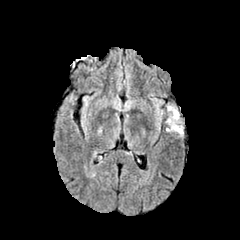
FLAIR MR image.
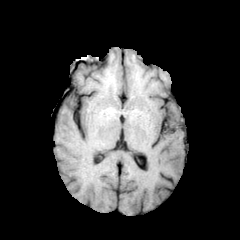
T1-weighted MR.
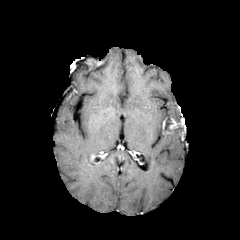
Post-contrast T1-weighted MR image of the same slice.
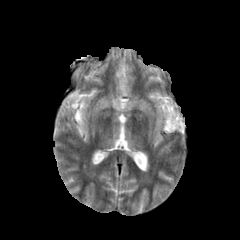
T2-weighted MRI.
Image size 240x240, Brain
Enhancing tumor — (left=169, top=118, right=183, bottom=128).
Edema — (left=163, top=104, right=180, bottom=129), (left=150, top=98, right=163, bottom=126), (left=166, top=128, right=183, bottom=135).
Non-enhancing tumor core — (left=166, top=119, right=184, bottom=130).